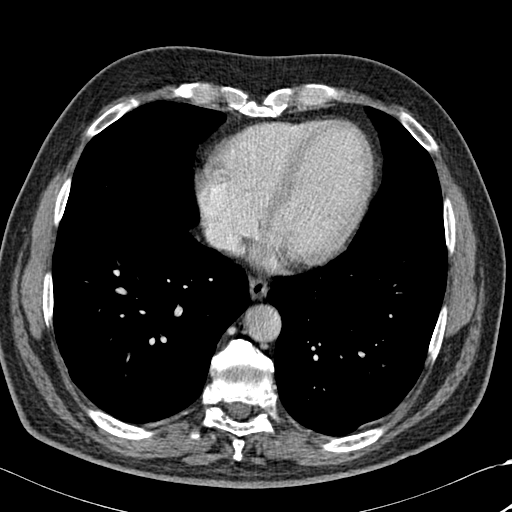

CT, Thorax, 512x512 px
2 lung regions are located at 52:100:250:423, 267:106:447:436. 14 bone regions appear at 429:310:446:357, 324:429:382:452, 444:200:454:249, 175:84:198:91, 90:411:151:439, 43:275:52:320, 88:100:137:135, 203:339:275:436, 401:113:435:150, 233:439:243:459, 55:181:69:222, 306:85:326:95, 175:93:192:96, 228:88:293:116.